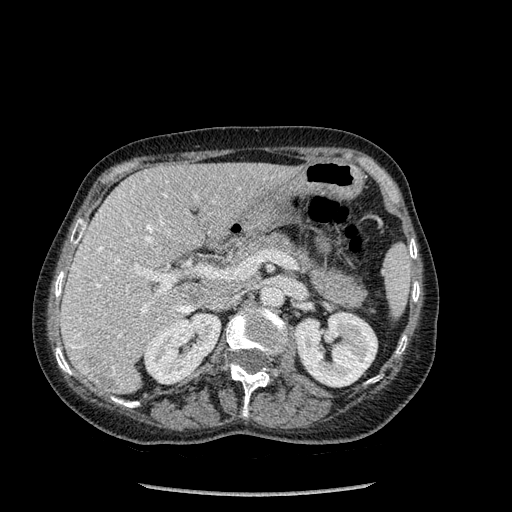
512x512 px, Computed tomography

Liver — (x1=188, y1=283, x2=209, y2=295), (x1=61, y1=163, x2=301, y2=394).
Liver lesion — (x1=89, y1=356, x2=117, y2=388), (x1=182, y1=288, x2=204, y2=305).
Bone — (x1=54, y1=271, x2=64, y2=297), (x1=408, y1=239, x2=417, y2=258), (x1=55, y1=347, x2=71, y2=374), (x1=226, y1=363, x2=276, y2=416), (x1=412, y1=281, x2=419, y2=301), (x1=226, y1=307, x2=288, y2=357), (x1=366, y1=376, x2=379, y2=383), (x1=111, y1=396, x2=139, y2=407), (x1=396, y1=335, x2=406, y2=354), (x1=70, y1=230, x2=80, y2=244).
Kidney — (x1=295, y1=312, x2=377, y2=386), (x1=145, y1=314, x2=220, y2=383).